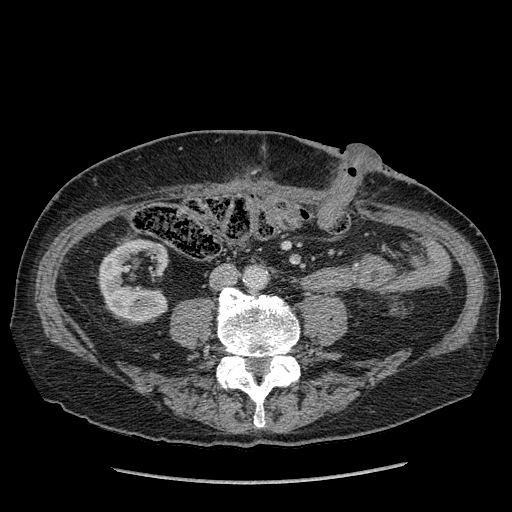
Computed tomography | 512x512 px
The kidney is at 99,239,167,321.